512x512 px, CT
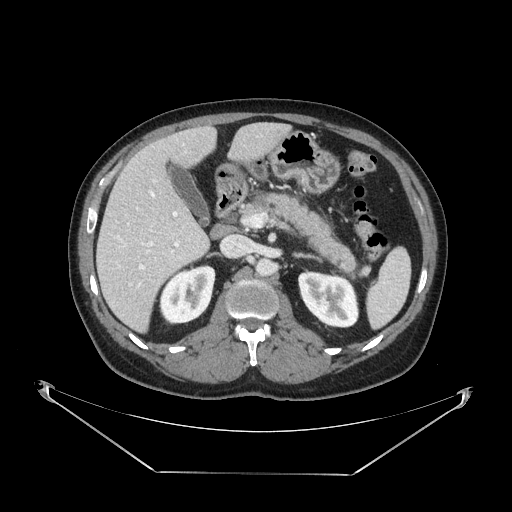

Pancreas — bbox(244, 192, 368, 275).
Pancreatic tumor — bbox(254, 195, 270, 208).